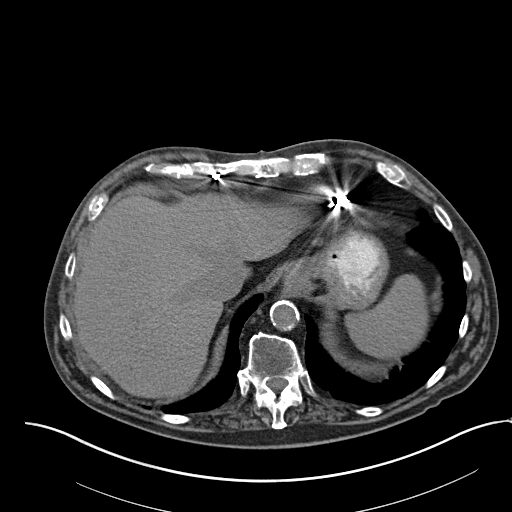

CT scan slice.

Spleen — x1=347, y1=276, x2=427, y2=356.